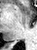 MR image.

<segmentation>
  <posterior_hippocampus>(10,43,13,43)</posterior_hippocampus>
</segmentation>